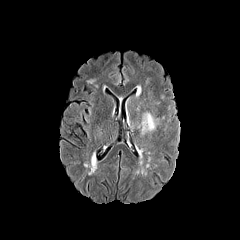
FLAIR MR image.
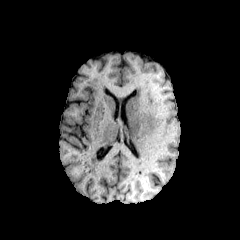
T1-weighted MRI of the same slice.
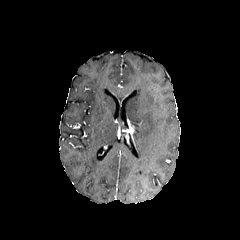
Post-contrast T1-weighted MRI.
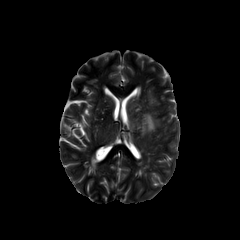
T2-weighted MR of the same slice.
Head
edema: (x1=141, y1=114, x2=155, y2=135)